Image width 396 mm. CT scan slice. Slice index 104.

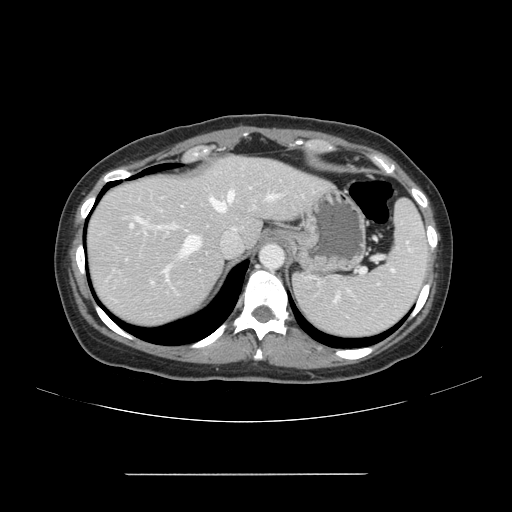
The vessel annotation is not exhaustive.
hepatic vessel: region(164, 268, 168, 279); region(134, 216, 144, 223); region(130, 224, 132, 227); region(267, 194, 278, 199); region(181, 235, 200, 255); region(210, 198, 225, 211); region(157, 226, 160, 227); region(228, 191, 233, 201)